Brain, Field of view 240x240 mm
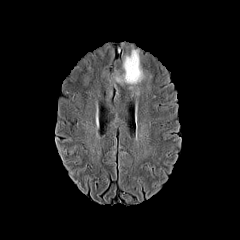
FLAIR MR image.
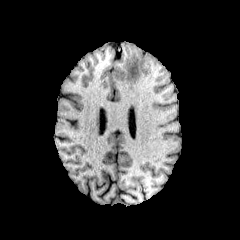
T1-weighted magnetic resonance.
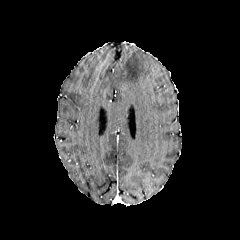
Post-contrast T1-weighted MR.
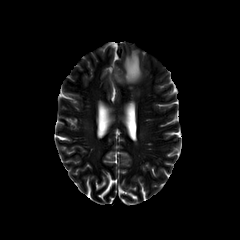
T2-weighted MRI.
edema: left=123, top=48, right=145, bottom=83